Slice 453 of 685, Computed tomography, Image width 358 mm
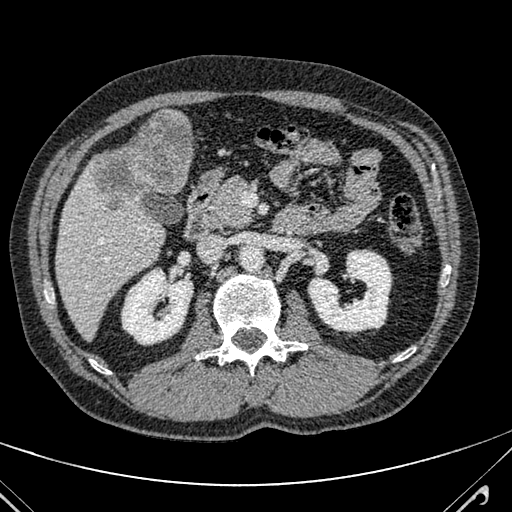

Liver lesion: bounding box [x1=90, y1=111, x2=192, y2=209], [x1=74, y1=197, x2=82, y2=208].
Liver: bounding box [x1=56, y1=158, x2=164, y2=341].